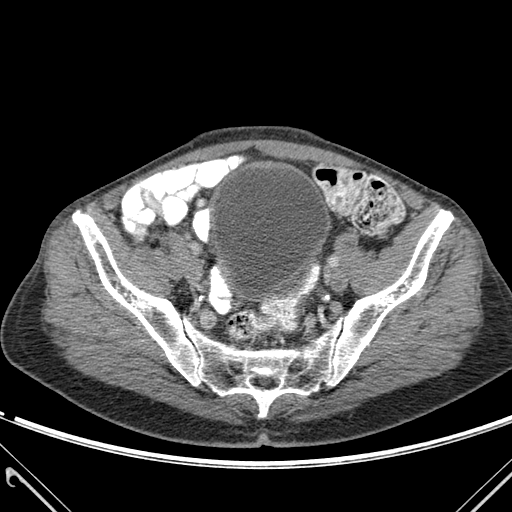 Pelvis | CT scan slice | 512x512 px

{
  "urinary_bladder": [
    "rect(215, 168, 327, 297)"
  ],
  "bone": [
    "rect(72, 210, 453, 416)"
  ]
}